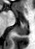 Medial temporal lobe. MRI slice.

<segmentation>
  <posterior_hippocampus>region(15, 21, 27, 35)</posterior_hippocampus>
  <anterior_hippocampus>region(13, 8, 17, 16)</anterior_hippocampus>
</segmentation>